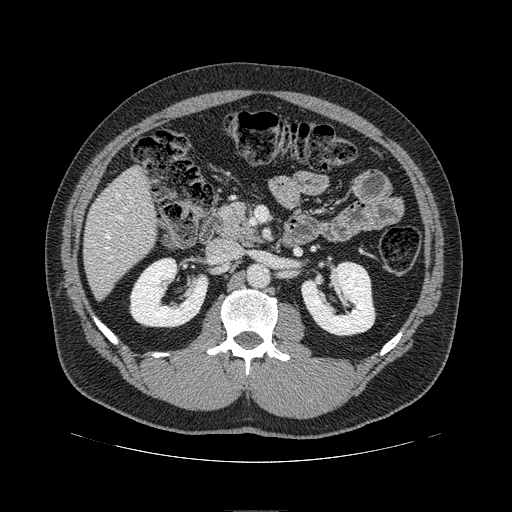
Image size 512x512, CT slice
<segmentation>
  <pancreas>bbox(222, 202, 254, 241)</pancreas>
</segmentation>